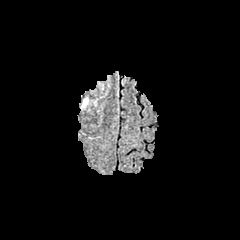
FLAIR MRI.
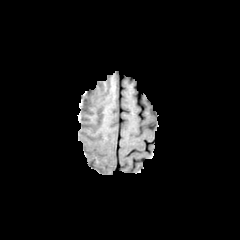
T1-weighted MRI.
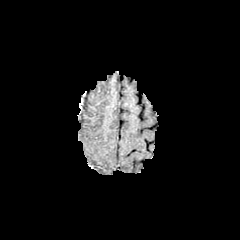
Post-contrast T1-weighted MR image.
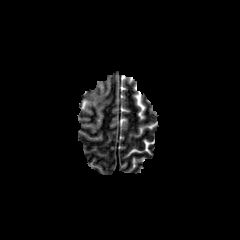
T2-weighted MR of the same slice.
The edema is at <box>82,99,89,110</box>.